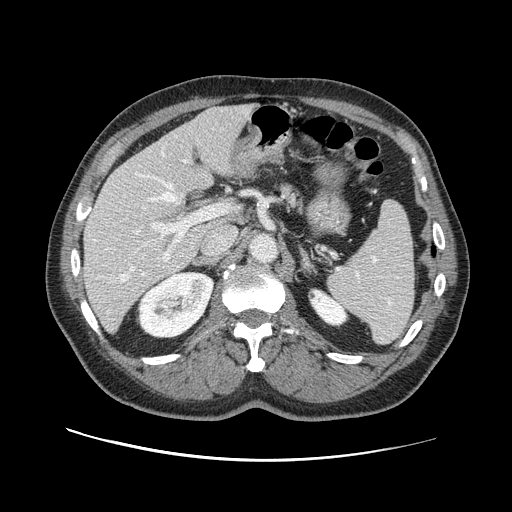
Image size 512x512 | CT

Pancreas at region(275, 181, 306, 216).